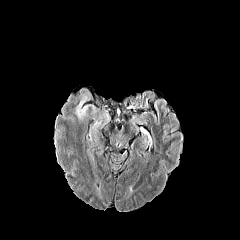
FLAIR MR.
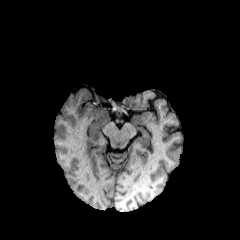
T1-weighted MRI of the same slice.
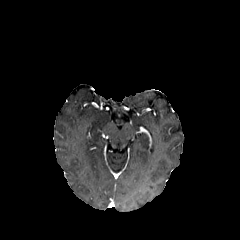
Post-contrast T1-weighted MR image of the same slice.
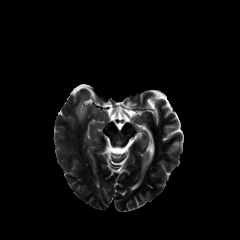
T2-weighted MR image.
The edema is at x1=78 y1=99 x2=86 y2=115.